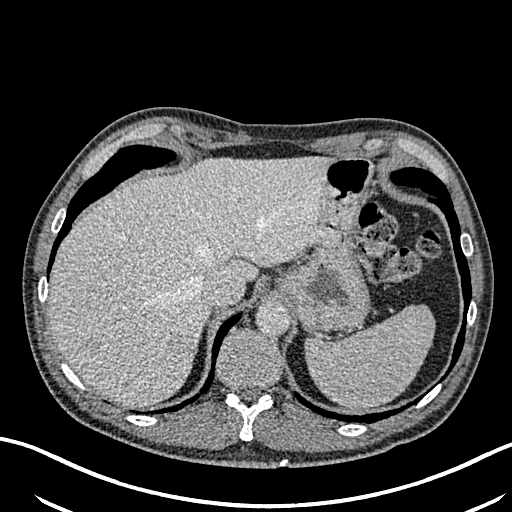
CT

<segmentation>
  <liver>{"x1": 48, "y1": 155, "x2": 333, "y2": 406}</liver>
  <liver_lesion>{"x1": 167, "y1": 336, "x2": 191, "y2": 357}, {"x1": 124, "y1": 383, "x2": 132, "y2": 392}</liver_lesion>
</segmentation>